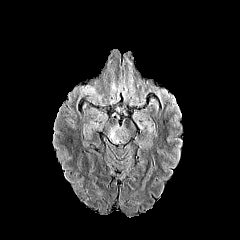
FLAIR magnetic resonance.
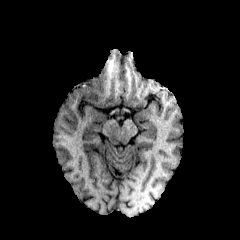
T1-weighted MRI of the same slice.
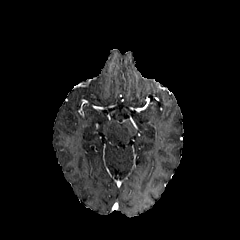
Post-contrast T1-weighted MR image.
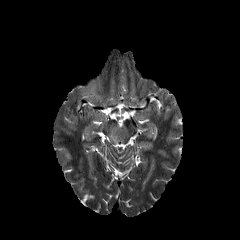
T2-weighted MR image of the same slice.
Edema: l=80, t=85, r=102, b=102.